FLAIR magnetic resonance.
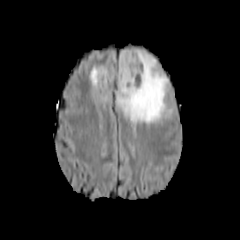
T1-weighted MRI.
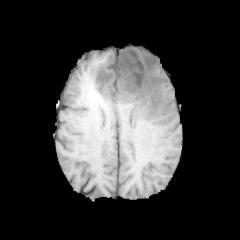
Post-contrast T1-weighted MR.
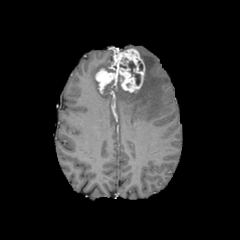
T2-weighted MRI.
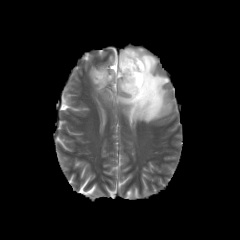
non-enhancing_tumor_core:
  - {"x1": 127, "y1": 60, "x2": 141, "y2": 85}
edema:
  - {"x1": 89, "y1": 62, "x2": 108, "y2": 89}
  - {"x1": 118, "y1": 50, "x2": 173, "y2": 124}
enhancing_tumor:
  - {"x1": 94, "y1": 49, "x2": 145, "y2": 93}